Computed tomography. Image width 339 mm. Liver. 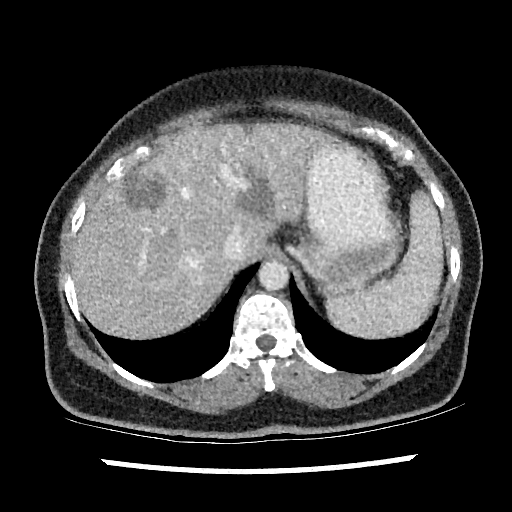
{
  "liver": [
    "[x1=72, y1=124, x2=336, y2=336]"
  ],
  "hepatic_lesion": [
    "[x1=122, y1=172, x2=164, y2=208]",
    "[x1=235, y1=171, x2=274, y2=215]"
  ]
}